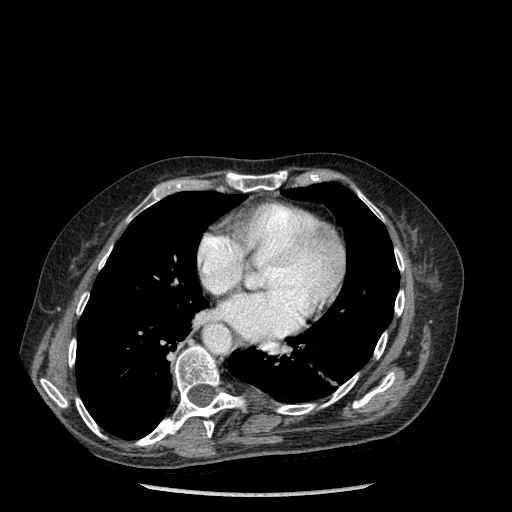

CT
<segmentation>
  <lung>{"x1": 228, "y1": 182, "x2": 399, "y2": 402}, {"x1": 75, "y1": 191, "x2": 244, "y2": 439}</lung>
  <bone>{"x1": 40, "y1": 379, "x2": 67, "y2": 407}, {"x1": 68, "y1": 339, "x2": 76, "y2": 366}, {"x1": 395, "y1": 290, "x2": 404, "y2": 315}, {"x1": 204, "y1": 421, "x2": 213, "y2": 437}, {"x1": 127, "y1": 189, "x2": 160, "y2": 221}, {"x1": 76, "y1": 292, "x2": 89, "y2": 314}, {"x1": 76, "y1": 398, "x2": 104, "y2": 437}, {"x1": 227, "y1": 171, "x2": 287, "y2": 191}, {"x1": 98, "y1": 246, "x2": 111, "y2": 269}, {"x1": 353, "y1": 372, "x2": 395, "y2": 408}, {"x1": 374, "y1": 332, "x2": 387, "y2": 358}, {"x1": 136, "y1": 344, "x2": 244, "y2": 445}, {"x1": 357, "y1": 190, "x2": 384, "y2": 220}, {"x1": 276, "y1": 373, "x2": 358, "y2": 414}, {"x1": 394, "y1": 248, "x2": 404, "y2": 271}</bone>
</segmentation>